CT image; Liver; Slice 606/733
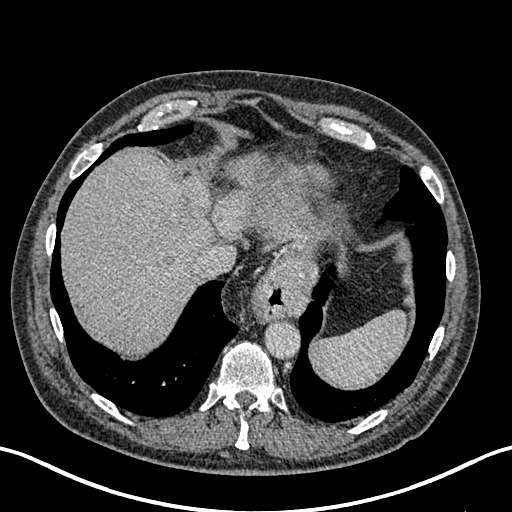

2 liver lesion regions are bounded by region(162, 254, 174, 265); region(178, 194, 214, 219). The liver is at region(61, 149, 270, 351).